Image size 240x240, Brain, Image width 240 mm
FLAIR magnetic resonance.
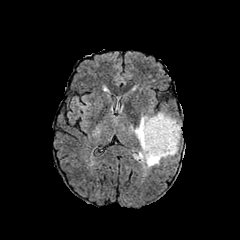
T1-weighted MR image.
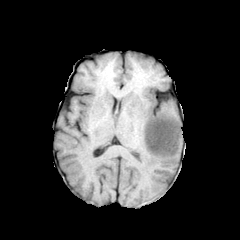
Post-contrast T1-weighted magnetic resonance.
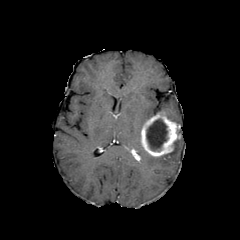
T2-weighted MRI.
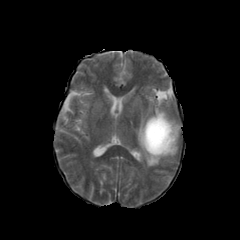
<segmentation>
  <enhancing_tumor>139:111:180:158</enhancing_tumor>
  <edema>131:112:178:168</edema>
  <non-enhancing_tumor_core>147:120:166:149</non-enhancing_tumor_core>
</segmentation>